240x240 px, Head
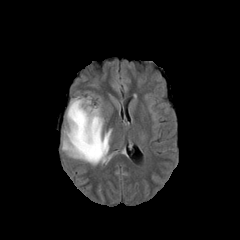
FLAIR MR.
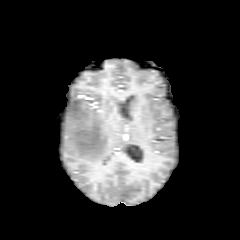
T1-weighted magnetic resonance.
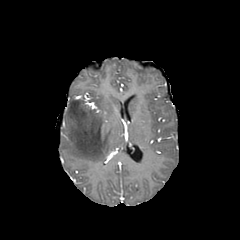
Post-contrast T1-weighted MR image.
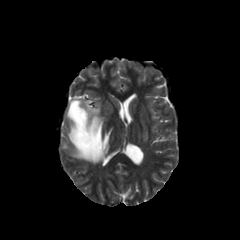
Same slice, T2-weighted MR.
{
  "edema": [
    "bbox=[62, 98, 111, 164]"
  ]
}